Image size 512x512. Slice 58 of 65. Abdomen. CT.
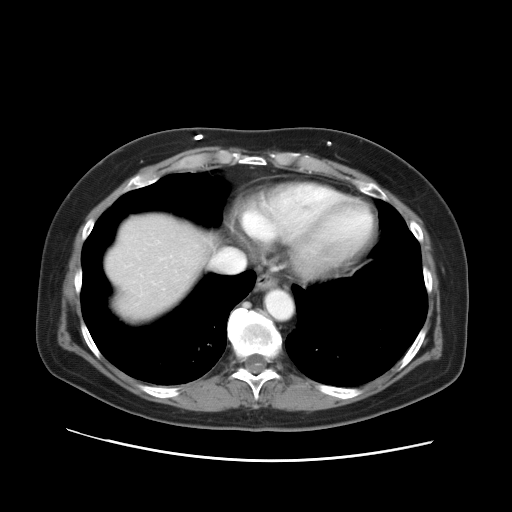

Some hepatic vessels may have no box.
<segmentation>
  <hepatic_vessel>left=213, top=250, right=244, bottom=271</hepatic_vessel>
</segmentation>